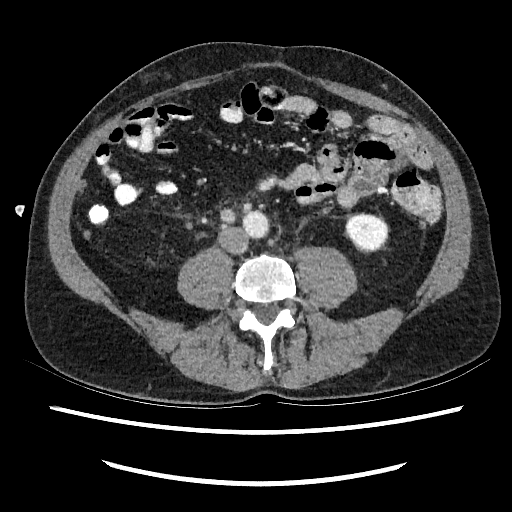 Abdomen, Computed tomography, Image size 512x512

{
  "kidney": [
    "<bbox>347, 215, 386, 249</bbox>"
  ]
}